Field of view 400x400 mm. CT. 512x512. Slice 589/654.
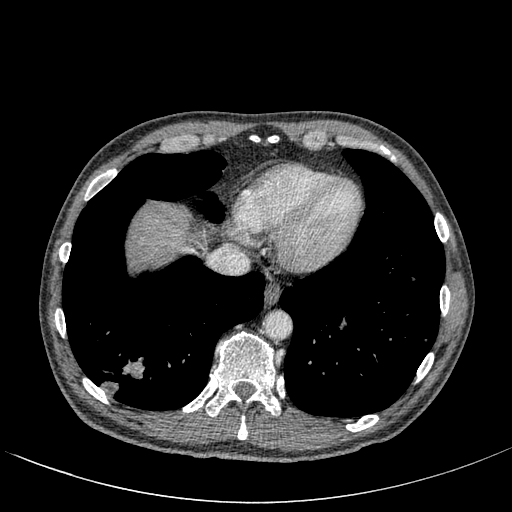

liver:
  - left=128, top=206, right=188, bottom=264